Hippocampus, Image size 33x44, MR, Slice 25 of 40 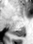

Posterior hippocampus = box(13, 28, 25, 36).